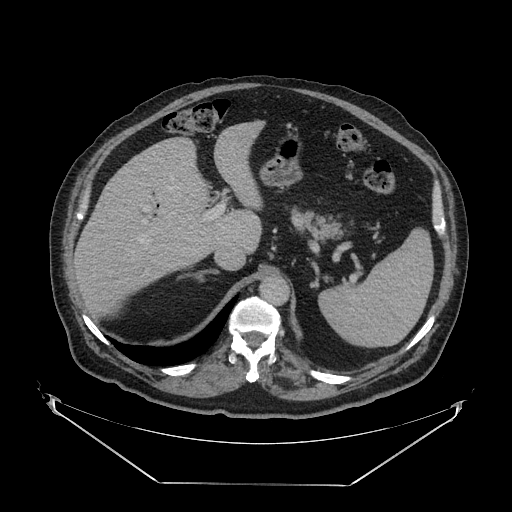 Image size 512x512 | CT slice
The pancreas is located at 295:210:340:236.